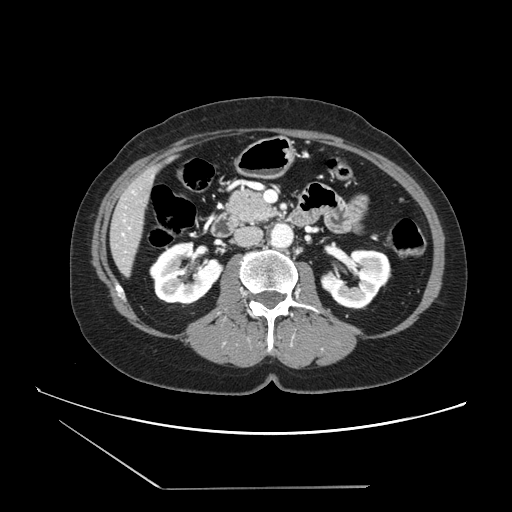
CT slice
Pancreas: bbox=[228, 190, 277, 223].